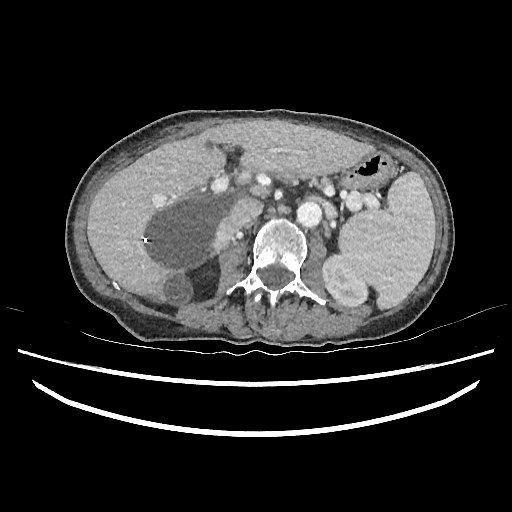 CT slice
Hepatic lesion: bounding box rect(145, 194, 229, 270); rect(166, 274, 191, 304).
Kidney: bounding box rect(322, 257, 367, 306).
Liver: bounding box rect(88, 121, 373, 303).